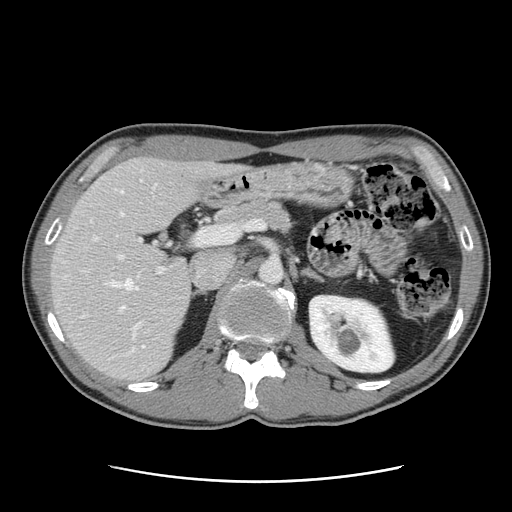
512x512, CT slice
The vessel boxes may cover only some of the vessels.
Segmented structures:
* hepatic vessel: l=129, t=347, r=133, b=352; l=104, t=279, r=137, b=289; l=139, t=238, r=140, b=240; l=157, t=267, r=163, b=273; l=132, t=323, r=139, b=339; l=118, t=256, r=122, b=258; l=81, t=315, r=83, b=316; l=120, t=306, r=124, b=309; l=141, t=345, r=144, b=347; l=120, t=190, r=122, b=192; l=137, t=274, r=138, b=276; l=94, t=236, r=97, b=240; l=90, t=220, r=91, b=221; l=121, t=212, r=123, b=215